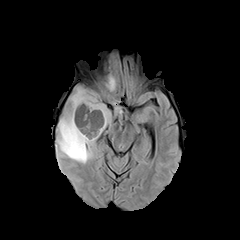
FLAIR magnetic resonance.
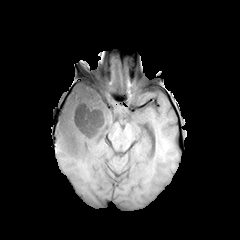
T1-weighted magnetic resonance.
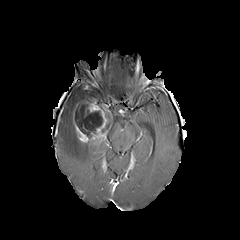
Post-contrast T1-weighted MR image.
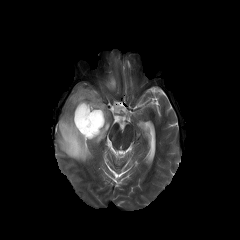
T2-weighted magnetic resonance of the same slice.
Head
Edema: box(106, 78, 115, 91); box(57, 86, 100, 163); box(113, 101, 122, 115); box(107, 111, 111, 126).
Enhancing tumor: box(75, 100, 107, 142).
Non-enhancing tumor core: box(74, 96, 103, 137).